Slice 9/40; Liver; Computed tomography

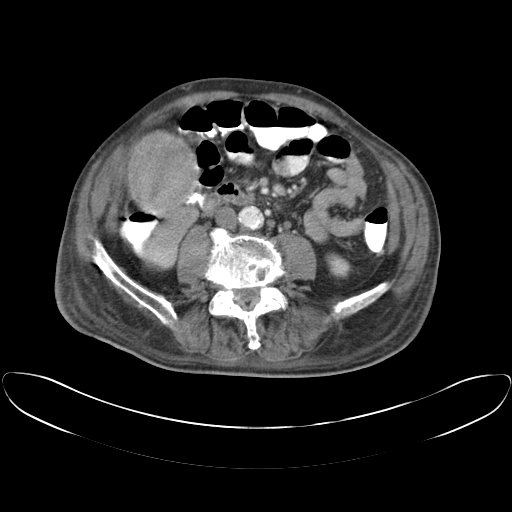 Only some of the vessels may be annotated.
Hepatic vessel: bounding box region(146, 204, 149, 206); region(153, 209, 163, 213); region(142, 247, 175, 263).
Liver tumor: bounding box region(131, 144, 192, 207).